Field of view 411x411 mm. 512x512 px. CT slice.

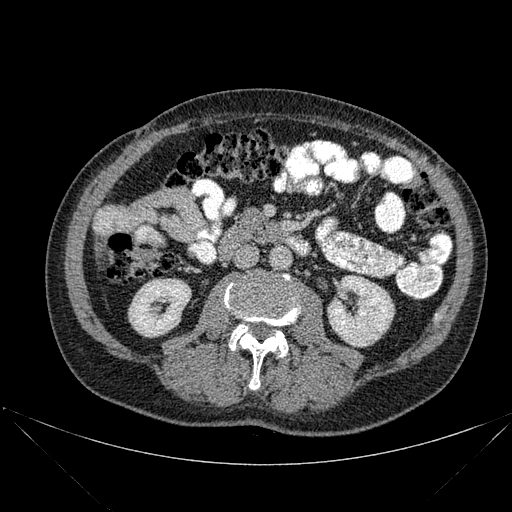

Annotated regions:
- kidney: [128,279,190,336], [328,276,393,346]
- bone: [224,275,298,389]